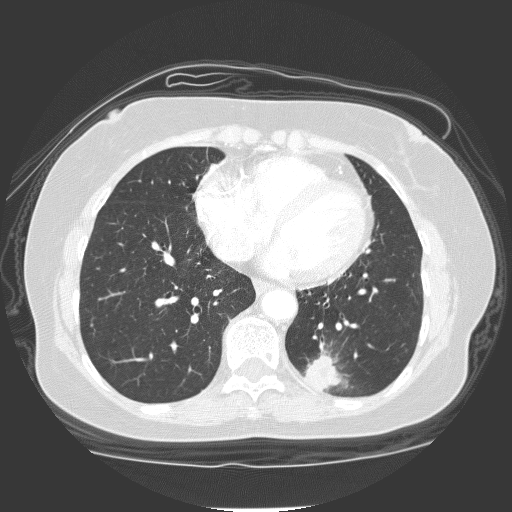 CT image
Lung tumor: (305,351,349,391).